CT image

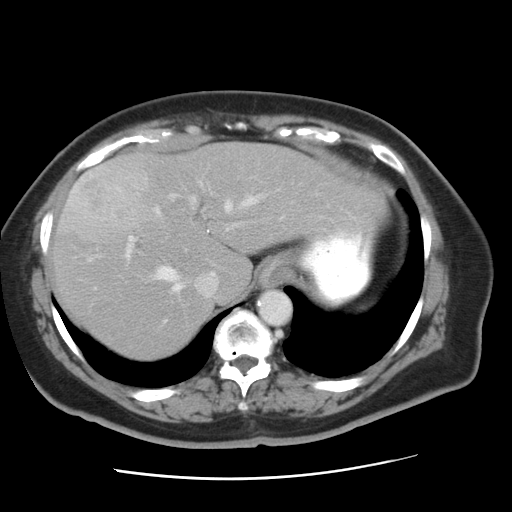 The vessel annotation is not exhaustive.
{"hepatic_vessel": ["rect(241, 195, 262, 206)", "rect(190, 195, 195, 202)", "rect(224, 200, 231, 211)", "rect(186, 281, 188, 284)", "rect(125, 236, 134, 257)", "rect(226, 225, 235, 229)", "rect(169, 194, 175, 198)", "rect(155, 206, 159, 213)", "rect(88, 257, 92, 260)", "rect(154, 266, 182, 291)", "rect(194, 271, 217, 295)"], "liver_tumor": ["rect(61, 160, 149, 241)"]}